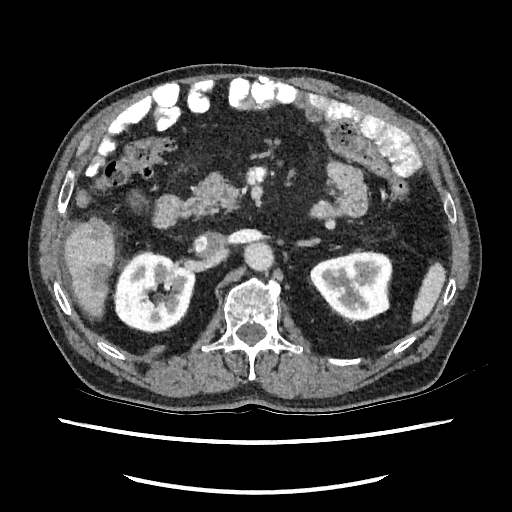 CT
Hepatic lesion: bounding box [90, 220, 105, 239], [85, 264, 109, 289].
Liver: bounding box [65, 219, 114, 317].
Kidney: bounding box [113, 252, 195, 332], [310, 250, 391, 322].